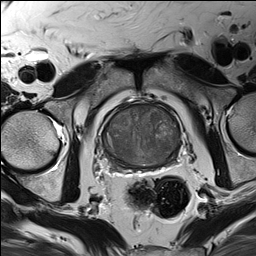
T2-weighted MR.
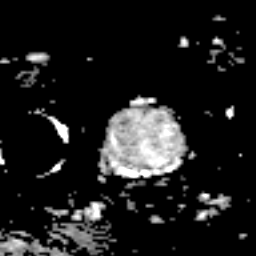
ADC MR.
The prostate appears at [x1=104, y1=106, x2=178, y2=167].